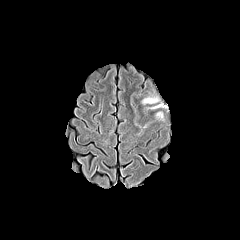
FLAIR magnetic resonance.
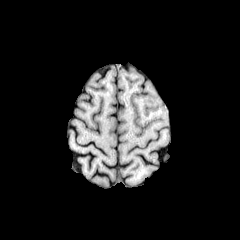
T1-weighted MR of the same slice.
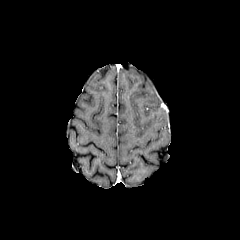
Post-contrast T1-weighted MRI.
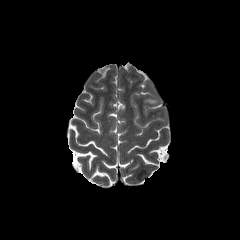
T2-weighted MRI of the same slice.
Image size 240x240; Brain
Findings:
* edema: {"x1": 143, "y1": 98, "x2": 155, "y2": 102}